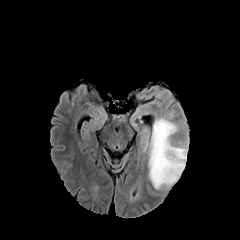
FLAIR MR.
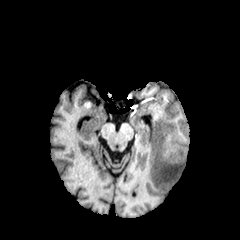
T1-weighted MR image.
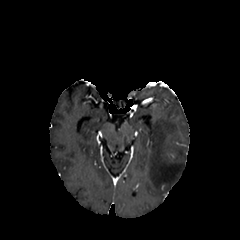
Post-contrast T1-weighted MRI.
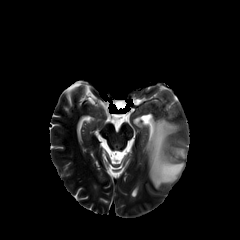
T2-weighted MR of the same slice.
Head.
{"edema": ["region(148, 117, 187, 188)"]}